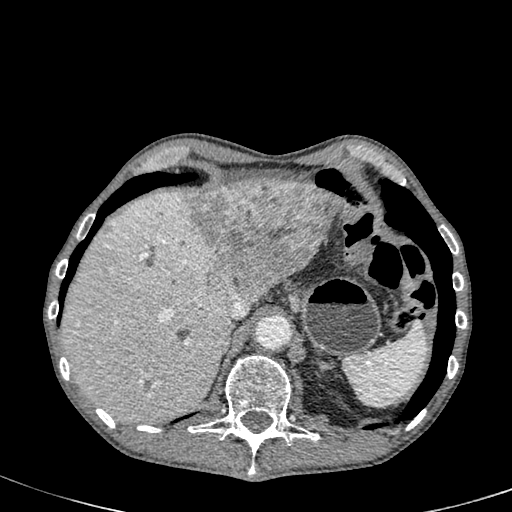
512x512; CT slice
The liver lesion is located at 185,181,338,301. The liver lies within 61,191,239,423.